FLAIR MRI.
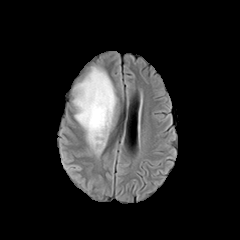
T1-weighted magnetic resonance.
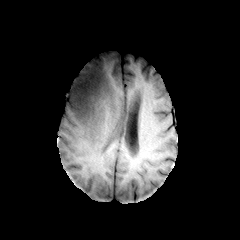
Post-contrast T1-weighted magnetic resonance.
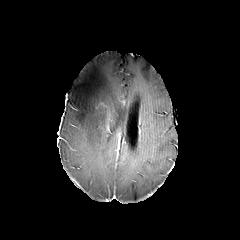
T2-weighted magnetic resonance.
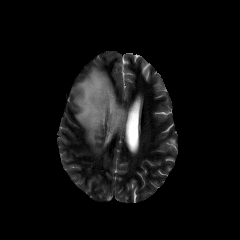
Brain
The edema appears at (72, 67, 118, 154). The non-enhancing tumor core is located at (87, 79, 101, 103).